FLAIR magnetic resonance.
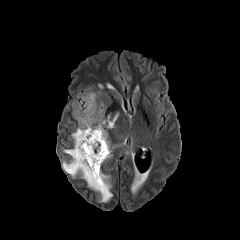
T1-weighted magnetic resonance.
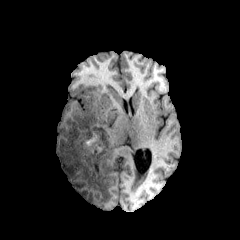
Post-contrast T1-weighted MRI.
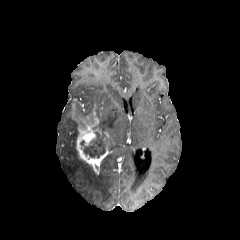
T2-weighted MR image.
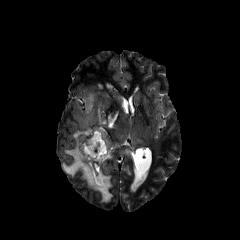
Image size 240x240
2 non-enhancing tumor core regions are bounded by rect(85, 132, 105, 157); rect(76, 105, 85, 116). The enhancing tumor appears at rect(71, 102, 112, 168). 3 edema regions are bounded by rect(96, 102, 118, 131); rect(60, 128, 112, 202); rect(80, 92, 96, 116).